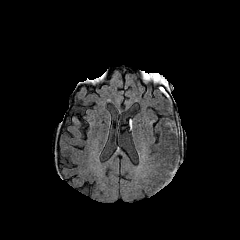
FLAIR MR image.
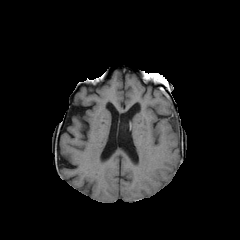
Same slice, T1-weighted MR.
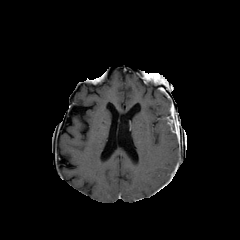
Post-contrast T1-weighted MR.
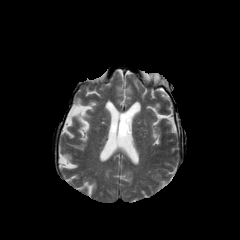
T2-weighted MRI.
Brain
Findings:
* enhancing tumor: (x1=169, y1=120, x2=178, y2=133)